Computed tomography. Image size 512x512. Slice 73 of 151. Liver.
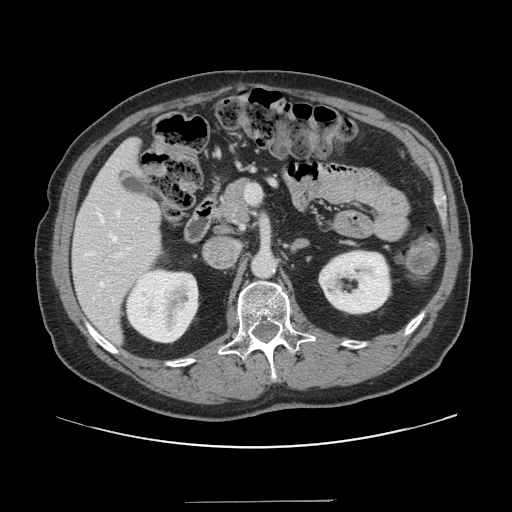 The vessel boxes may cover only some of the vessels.
<segmentation>
  <hepatic_vessel>126 247 131 249, 100 282 103 286, 110 234 116 241, 97 213 103 222, 113 252 125 257, 117 211 119 215, 245 185 260 201</hepatic_vessel>
</segmentation>